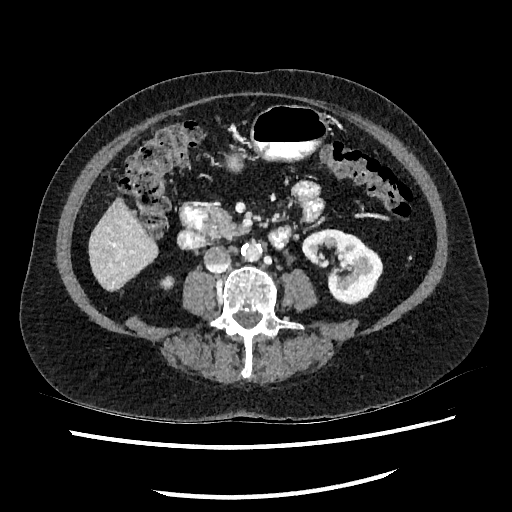 Computed tomography | Image size 512x512
- kidney: (303,229,381,302)
- liver: (89,199,155,290)